512x512 px | Abdomen | CT image 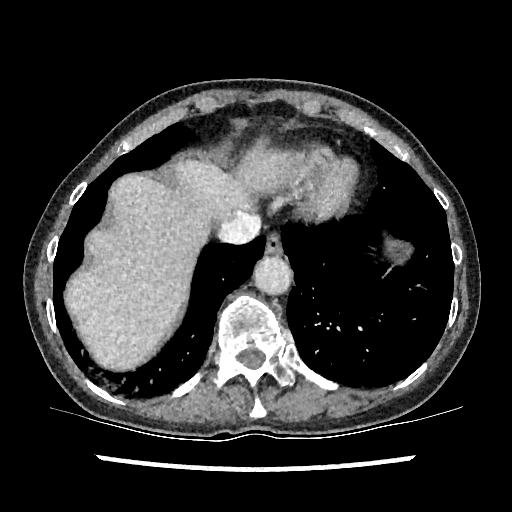
The liver is at <bbox>65, 149, 281, 368</bbox>.